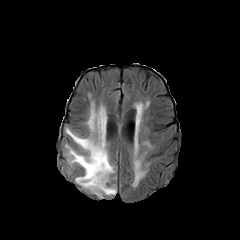
FLAIR MR.
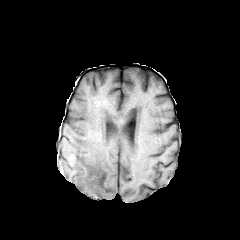
T1-weighted MR image.
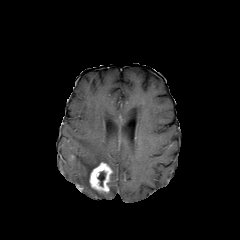
Post-contrast T1-weighted MRI.
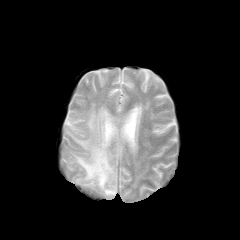
T2-weighted magnetic resonance.
240x240 px
Non-enhancing tumor core: bounding box 98, 172, 105, 185.
Enhancing tumor: bounding box 89, 162, 112, 192.
Edema: bounding box 65, 103, 116, 199.